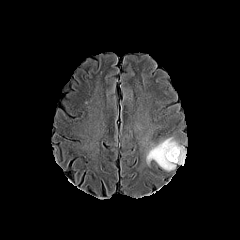
FLAIR magnetic resonance.
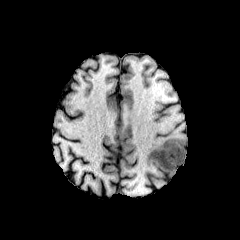
T1-weighted MR.
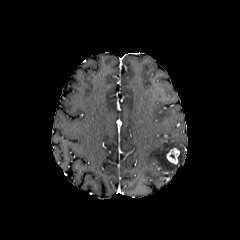
Same slice, post-contrast T1-weighted magnetic resonance.
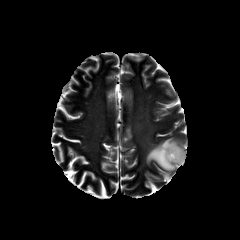
T2-weighted MRI of the same slice.
240x240 px.
<segmentation>
  <edema>bbox(147, 138, 186, 170)</edema>
  <enhancing_tumor>bbox(167, 151, 179, 163)</enhancing_tumor>
  <non-enhancing_tumor_core>bbox(168, 147, 179, 158)</non-enhancing_tumor_core>
</segmentation>